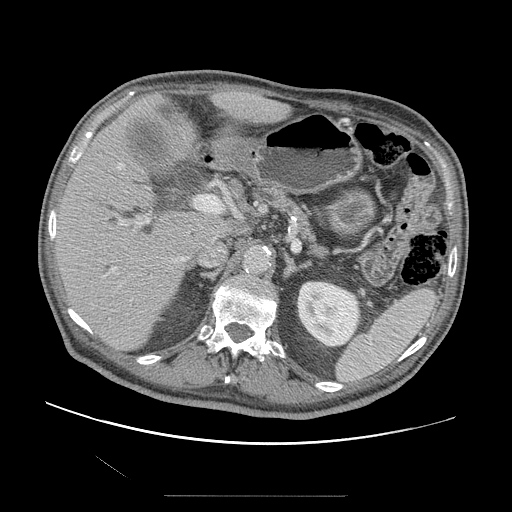

CT image

The pancreas is bounded by box(249, 185, 329, 259).